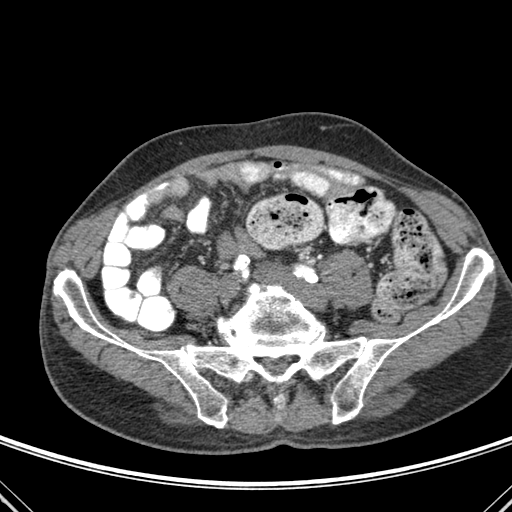 CT image; Image size 512x512

Bone: bounding box (x1=53, y1=248, x2=493, y2=427).